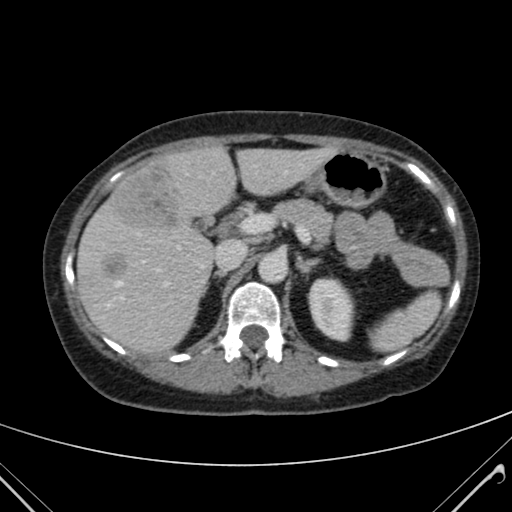

CT slice
Liver: rect(78, 146, 329, 353).
Hepatic lesion: rect(99, 253, 128, 280); rect(112, 161, 183, 231).
Kidney: rect(311, 280, 350, 338).